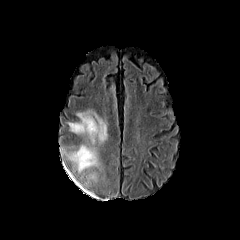
FLAIR magnetic resonance.
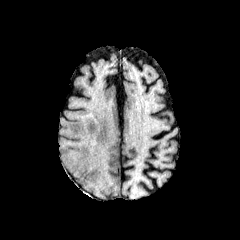
T1-weighted MR of the same slice.
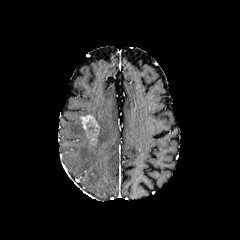
Post-contrast T1-weighted MR image.
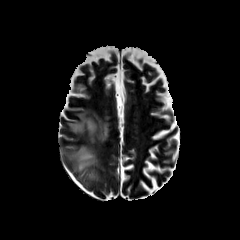
Same slice, T2-weighted magnetic resonance.
Brain
Enhancing tumor: bounding box (79,114,99,145).
Edema: bounding box (85,172,98,186), (66,119,102,173), (76,108,107,145).